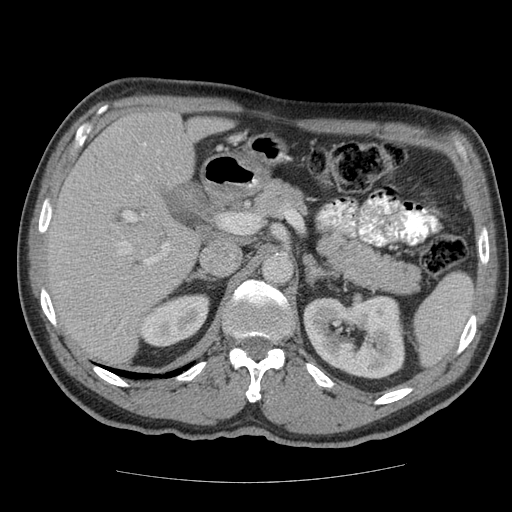
512x512. Abdomen. CT.

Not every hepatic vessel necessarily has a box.
Hepatic vessel: region(123, 212, 134, 222); region(161, 246, 168, 251); region(143, 144, 145, 146); region(143, 253, 156, 264).